512x512, CT

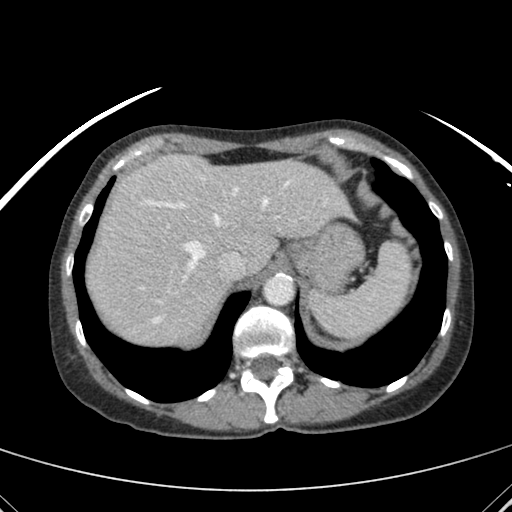 liver:
  - box(88, 154, 354, 344)